CT. Lung. Slice 156 of 243. Image size 512x512.
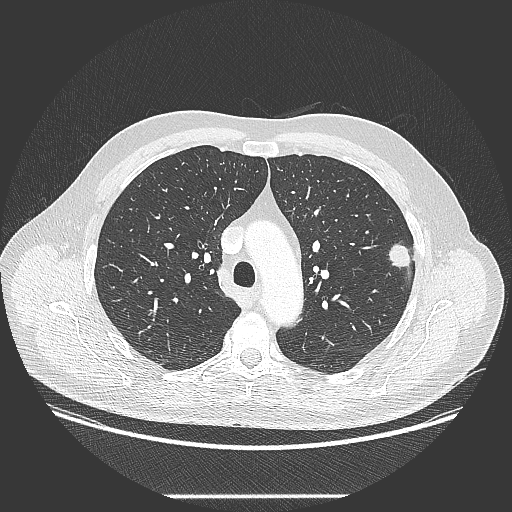
• lung tumor: 386:243:411:269